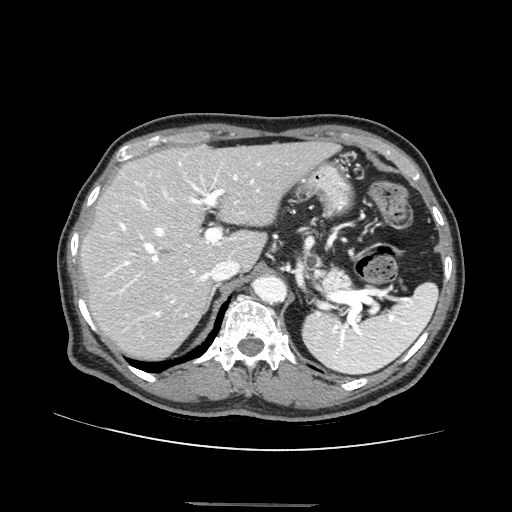
Abdomen; 512x512 px; CT slice
Segmented structures:
* pancreas: l=323, t=269, r=350, b=289